Computed tomography, Image size 512x512
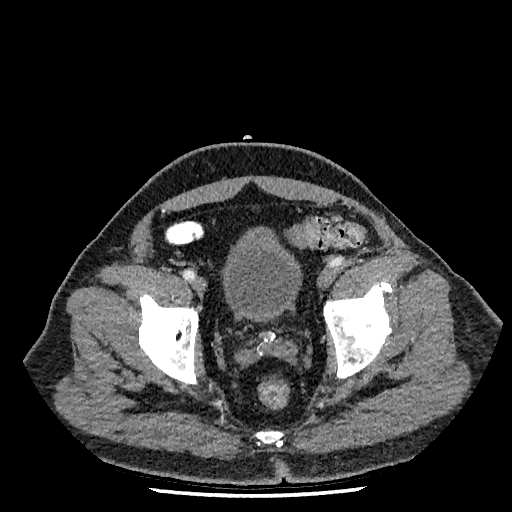
Segmented structures:
- urinary bladder: <bbox>222, 225, 302, 323</bbox>